Slice index 31, Image size 512x512, CT 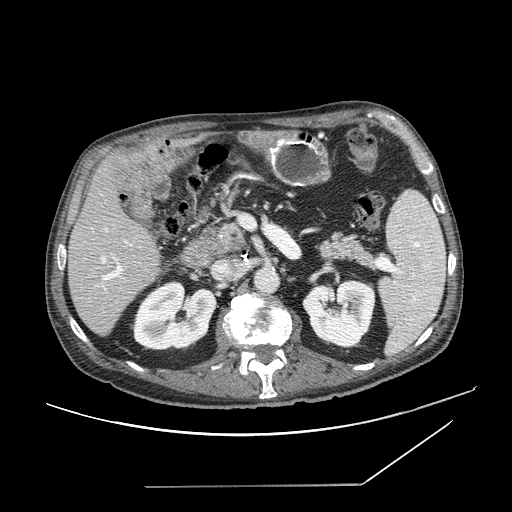

Pancreas = l=217, t=224, r=245, b=250; l=320, t=242, r=373, b=265.
Pancreatic tumor = l=234, t=242, r=241, b=249.